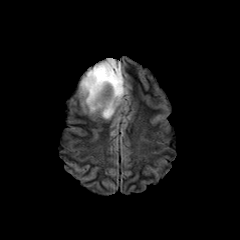
FLAIR magnetic resonance.
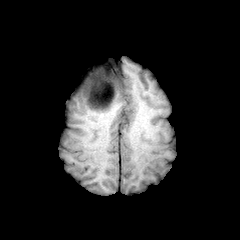
Same slice, T1-weighted MR image.
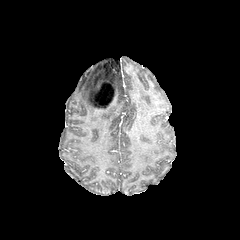
Post-contrast T1-weighted MRI.
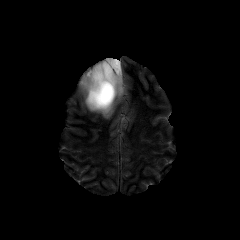
Same slice, T2-weighted MR.
The edema appears at [78,58,127,119]. The non-enhancing tumor core is bounded by [89,60,125,111].